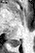
MR image. Medial temporal lobe. 35x53 px.

Posterior hippocampus: bounding box 11:39:21:45.